Image width 486 mm; Image size 512x512; Computed tomography; Abdomen
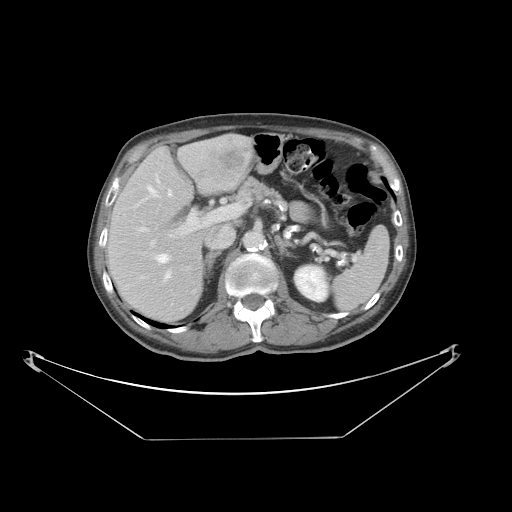
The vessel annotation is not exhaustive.
Hepatic vessel: (147, 185, 157, 196), (181, 208, 241, 235), (150, 241, 154, 245), (155, 254, 168, 262), (168, 190, 171, 196), (164, 271, 170, 280), (170, 234, 172, 236), (208, 229, 224, 247), (140, 276, 145, 278), (137, 227, 146, 231), (155, 174, 159, 184).
Liver tumor: (213, 144, 251, 174).